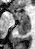
MR image, Image size 35x49
<segmentation>
  <posterior_hippocampus>[16,21,29,35]</posterior_hippocampus>
  <anterior_hippocampus>[15,12,28,20]</anterior_hippocampus>
</segmentation>